CT; Abdomen; Slice 144 of 212
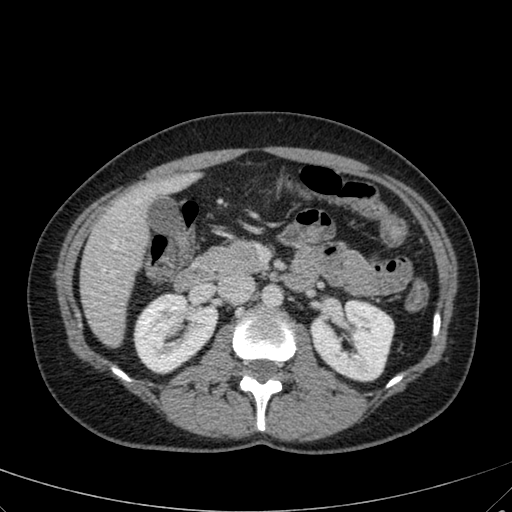
Liver: bounding box region(80, 175, 188, 346).
Kidney: bounding box region(312, 301, 393, 379); region(135, 295, 216, 371).